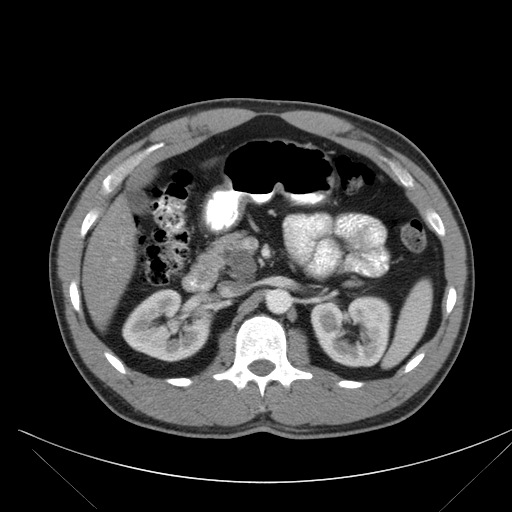

CT slice

pancreas:
  - [x1=211, y1=230, x2=258, y2=283]
pancreatic_tumor:
  - [x1=219, y1=248, x2=256, y2=280]